CT image 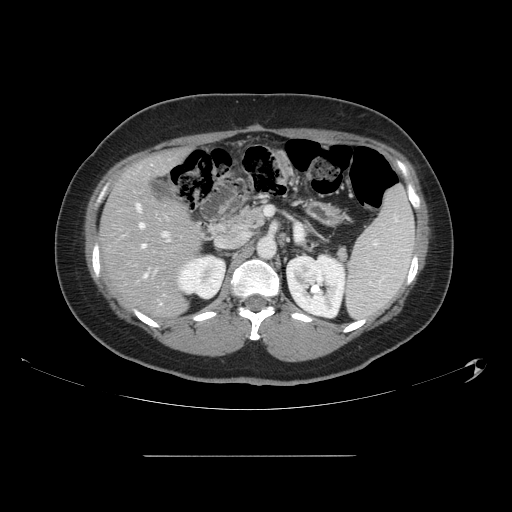

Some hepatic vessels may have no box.
Hepatic vessel at l=139, t=223, r=143, b=227; l=142, t=244, r=145, b=247; l=136, t=204, r=140, b=210; l=162, t=232, r=167, b=236; l=144, t=274, r=146, b=277.